Slice 114/155, Head
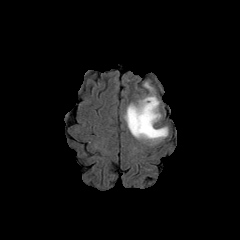
FLAIR MRI.
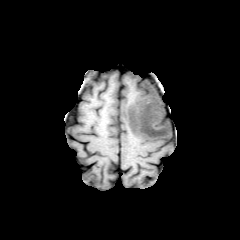
Same slice, T1-weighted MRI.
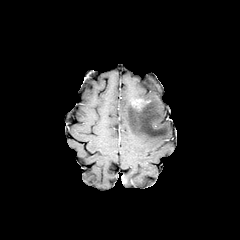
Post-contrast T1-weighted MR.
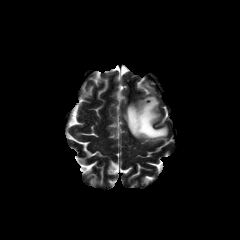
T2-weighted magnetic resonance.
{"enhancing_tumor": ["l=133, t=100, r=148, b=110"], "edema": ["l=144, t=82, r=153, b=92", "l=124, t=95, r=168, b=141"]}